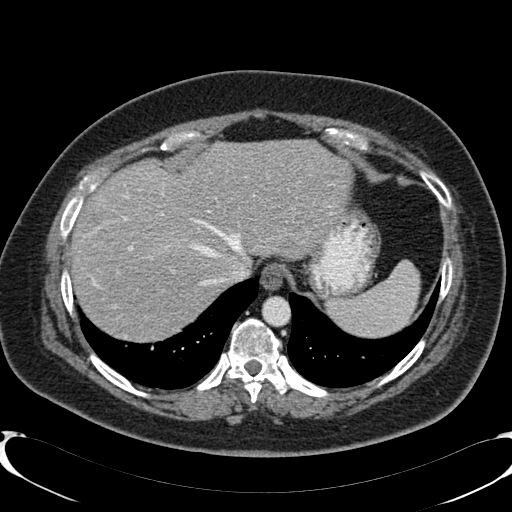
Abdomen | CT image | Image size 512x512
Liver: (71,140,349,339).